FLAIR MR image.
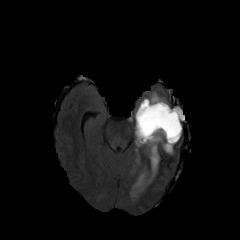
T1-weighted MR.
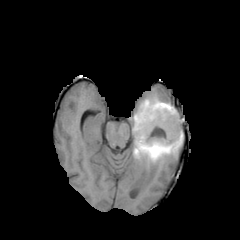
Post-contrast T1-weighted MR image.
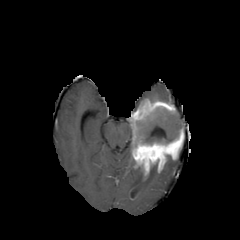
T2-weighted MR.
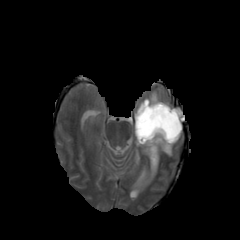
Head.
Enhancing tumor at left=131, top=100, right=182, bottom=175.
Edema at left=144, top=92, right=165, bottom=101; left=175, top=106, right=184, bottom=126; left=134, top=173, right=146, bottom=186.
Non-enhancing tumor core at left=150, top=161, right=159, bottom=169; left=137, top=108, right=182, bottom=143.